FLAIR MR image.
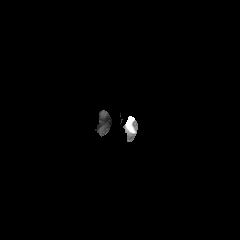
T1-weighted magnetic resonance.
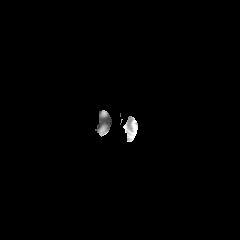
Post-contrast T1-weighted MRI.
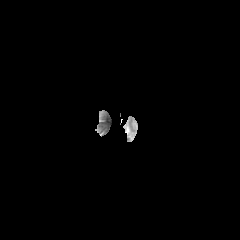
T2-weighted MR image.
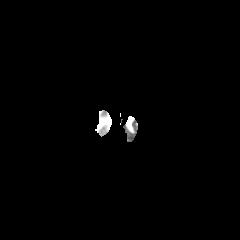
The edema is bounded by (left=125, top=116, right=136, bottom=134).